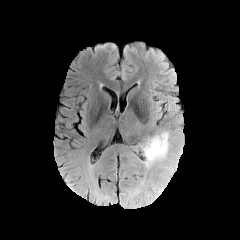
FLAIR MRI.
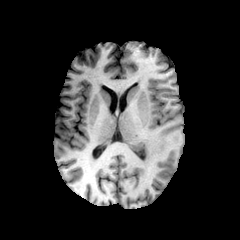
T1-weighted magnetic resonance.
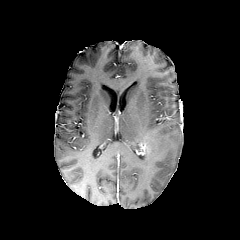
Post-contrast T1-weighted magnetic resonance of the same slice.
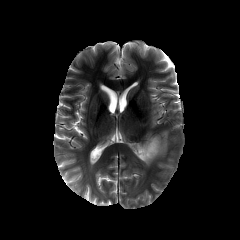
T2-weighted magnetic resonance of the same slice.
Head
edema:
  - 143,132,169,167